CT image, Slice index 519, Head, Field of view 700x700 mm 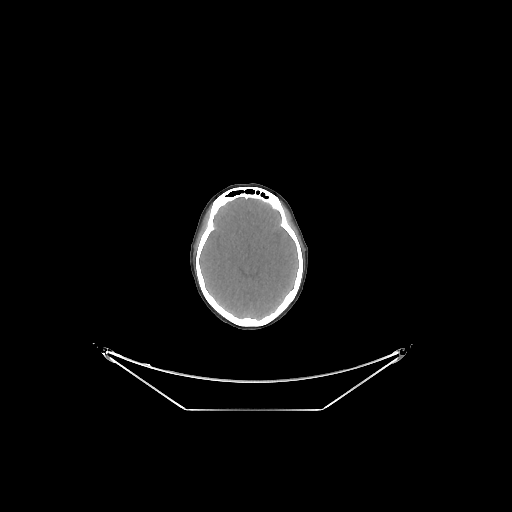 - brain: l=199, t=197, r=298, b=320